CT scan slice, Chest, Slice 502 of 689 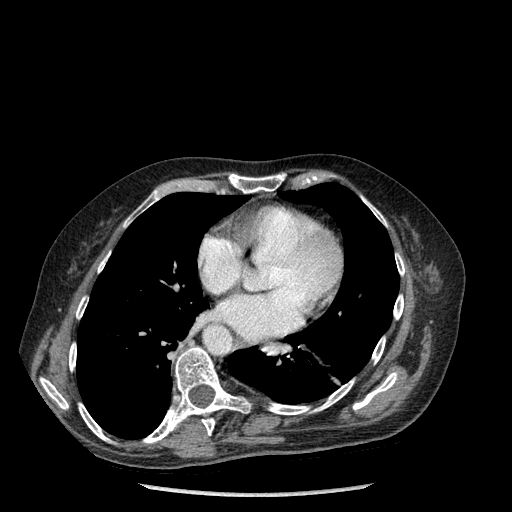
Bone — [372,336,385,364], [98,252,110,272], [395,253,404,275], [229,173,285,193], [361,196,386,226], [40,377,68,409], [353,372,397,410], [123,190,159,227], [76,296,88,318], [78,403,111,442], [393,294,403,319], [268,379,354,414], [143,345,250,443], [69,343,76,371].
Lung — [76,192,246,439], [228,182,399,403].